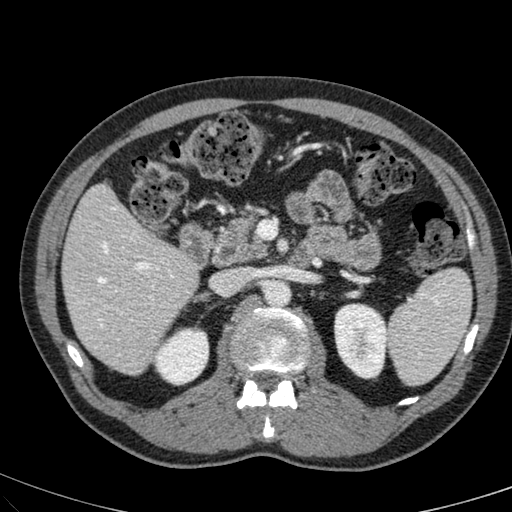

Computed tomography
liver:
  - bbox=[62, 184, 196, 373]
kidney:
  - bbox=[335, 305, 385, 376]
  - bbox=[157, 330, 206, 383]